Field of view 404x404 mm | CT slice | Abdomen 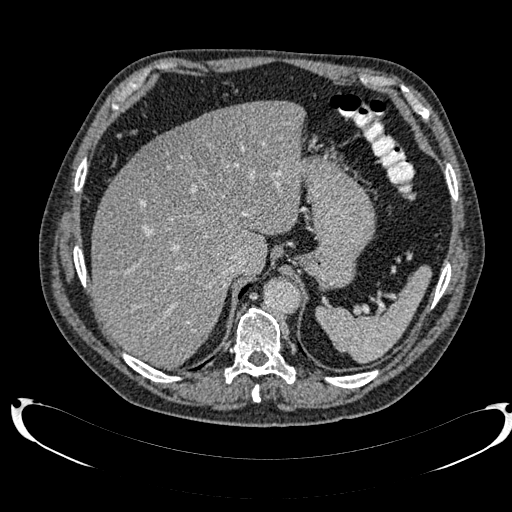

Liver at (x1=92, y1=100, x2=304, y2=366), (x1=151, y1=127, x2=177, y2=142).
Liver lesion at (x1=135, y1=105, x2=268, y2=214).